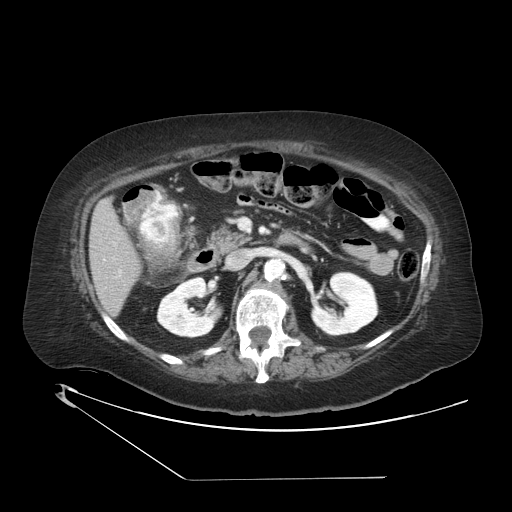

CT image. Colon tumor = x1=126 y1=189 x2=180 y2=271.